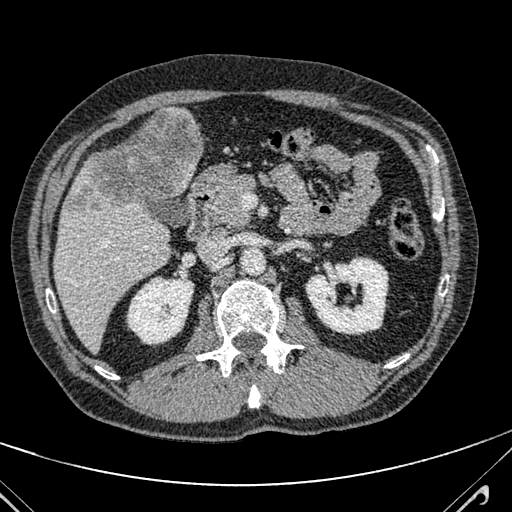

CT image | 512x512
liver_lesion:
  - left=68, top=109, right=198, bottom=209
liver:
  - left=53, top=158, right=169, bottom=349
  - left=172, top=159, right=196, bottom=194